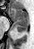

MRI

anterior_hippocampus:
  - 9,8,29,23
posterior_hippocampus:
  - 14,22,28,35